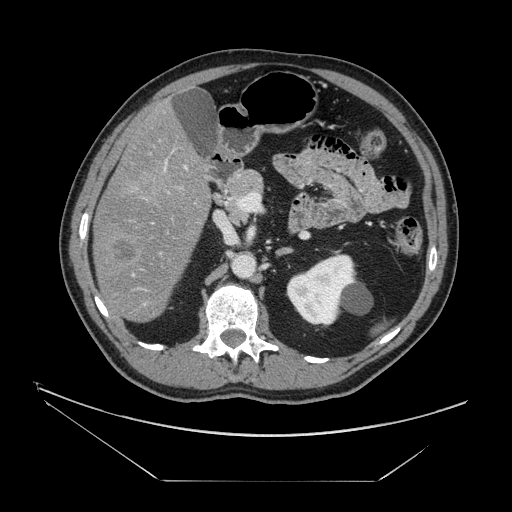

Image size 512x512; Computed tomography

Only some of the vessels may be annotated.
liver tumor: 117,244,133,260 | hepatic vessel: 165,162,166,164